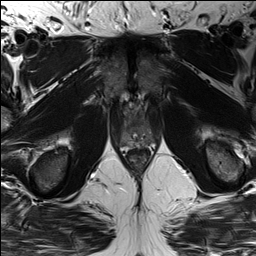
T2-weighted magnetic resonance.
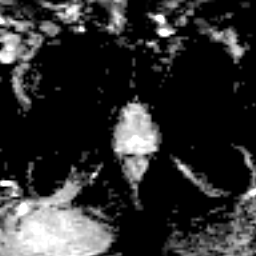
ADC MR image of the same slice.
Pelvis.
Segmented structures:
- prostate transition zone: [x1=117, y1=115, x2=156, y2=147]